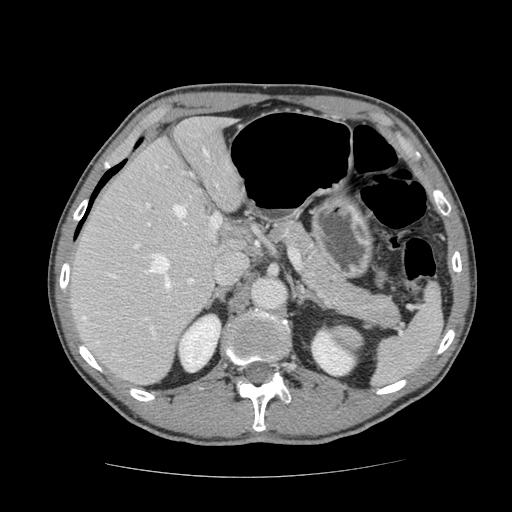

CT
Pancreas = region(266, 215, 402, 329).